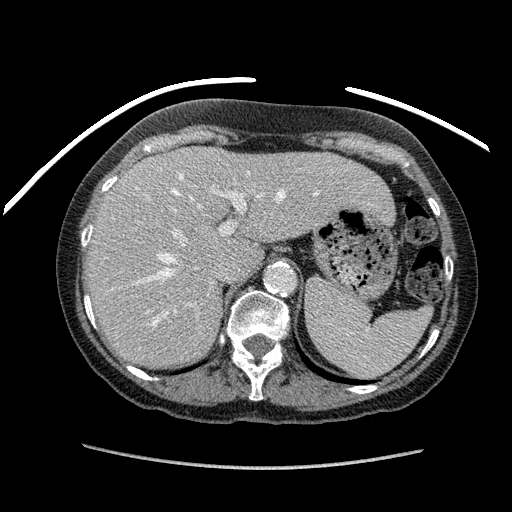

CT image
{
  "liver": [
    "box(86, 146, 393, 367)"
  ]
}